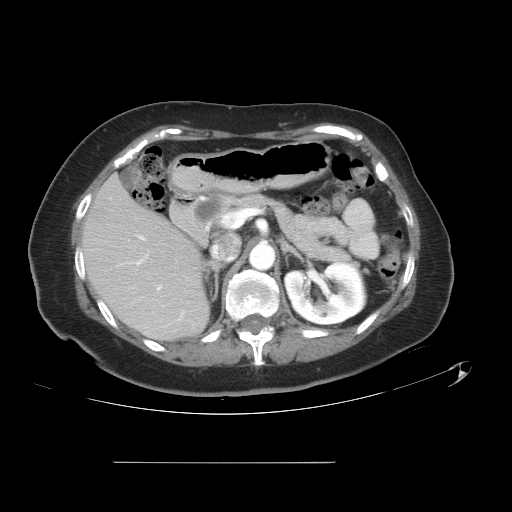

Abdomen, CT scan slice

pancreatic tumor: (x1=194, y1=199, x2=220, y2=222) | pancreas: (x1=178, y1=195, x2=351, y2=261)